CT image. Slice 390/547. Image width 385 mm.
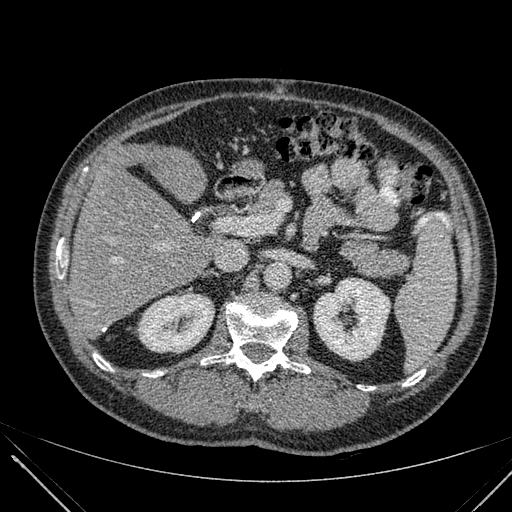 liver:
  - l=70, t=143, r=224, b=330
kidney:
  - l=139, t=295, r=213, b=351
  - l=314, t=278, r=389, b=359